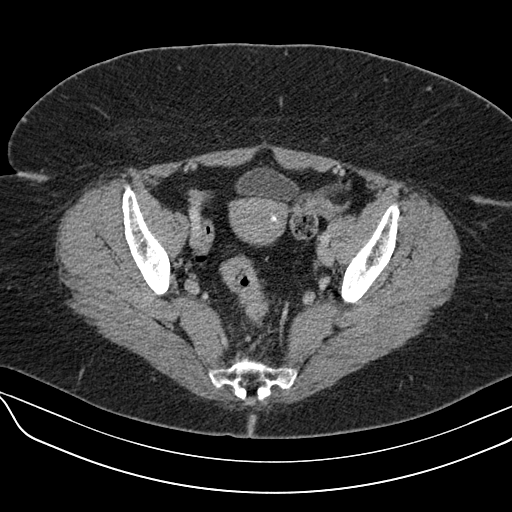

512x512 px | Computed tomography
<segmentation>
  <colon_tumor>(220, 256, 267, 320)</colon_tumor>
</segmentation>